FLAIR MR.
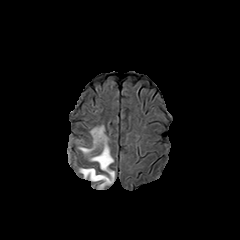
T1-weighted magnetic resonance.
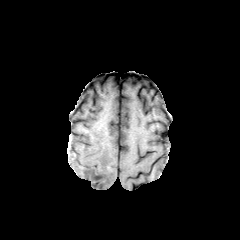
Post-contrast T1-weighted magnetic resonance.
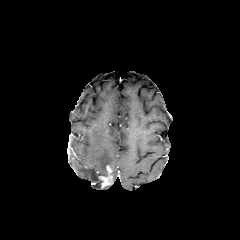
T2-weighted MR.
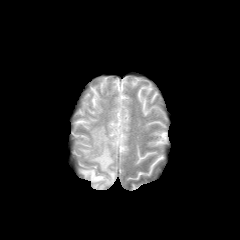
{
  "enhancing_tumor": [
    "[x1=98, y1=166, x2=113, y2=187]"
  ],
  "edema": [
    "[x1=78, y1=126, x2=113, y2=189]"
  ]
}